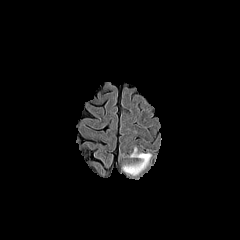
FLAIR MRI.
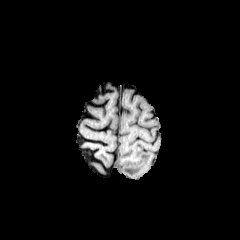
Same slice, T1-weighted MR.
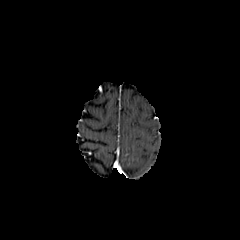
Same slice, post-contrast T1-weighted MR.
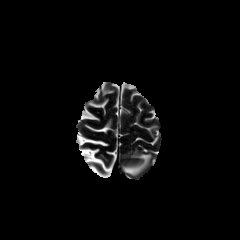
T2-weighted MR image.
Brain
The edema is at (x1=124, y1=153, x2=151, y2=176).